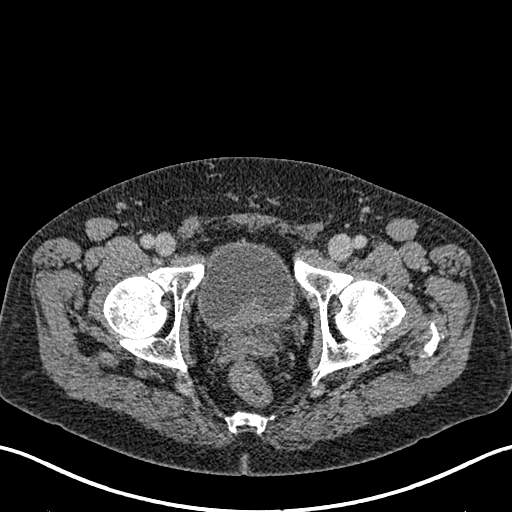 Pelvis. Computed tomography.
Urinary bladder — box=[197, 241, 295, 326].